CT image | 512x512
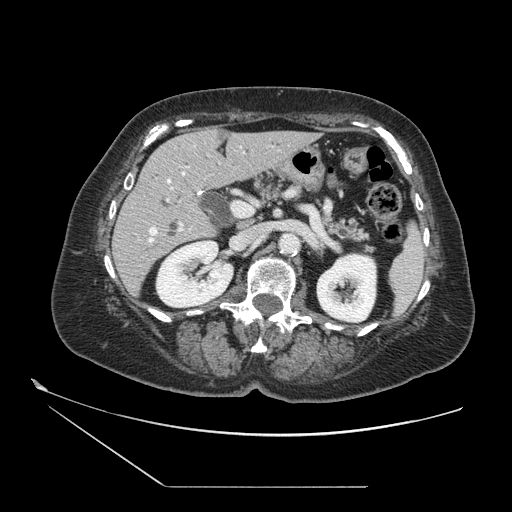

• pancreas: [325, 219, 364, 242], [255, 183, 279, 198]